CT image 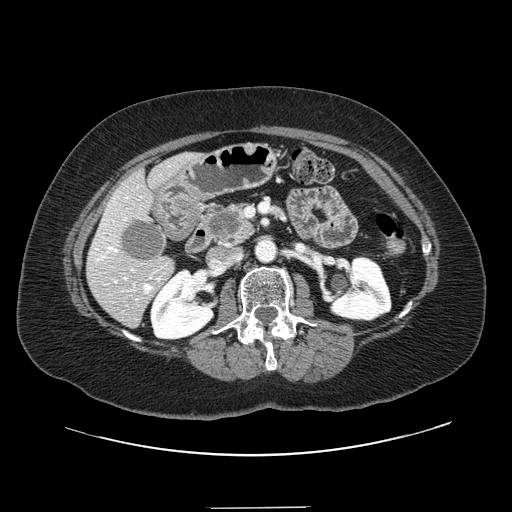

pancreatic_tumor:
  - (x1=207, y1=209, x2=241, y2=237)
pancreas:
  - (x1=204, y1=202, x2=255, y2=247)